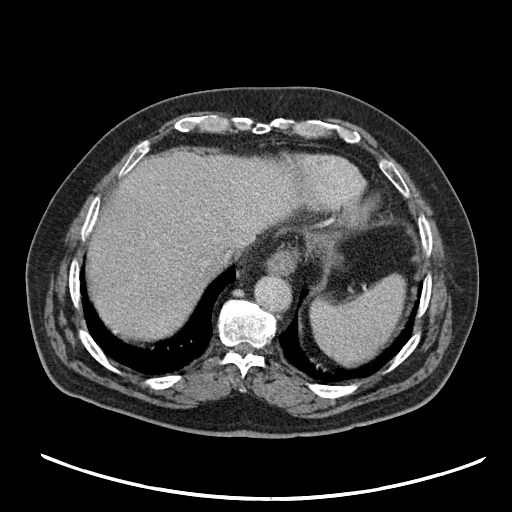
CT scan slice | Abdomen
<segmentation>
  <spleen>box(312, 277, 404, 364)</spleen>
</segmentation>